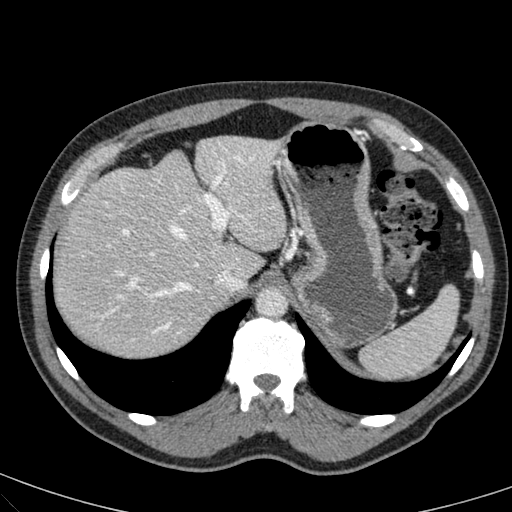
Liver, Computed tomography, Image size 512x512

<segmentation>
  <liver>{"x1": 55, "y1": 134, "x2": 284, "y2": 357}</liver>
</segmentation>